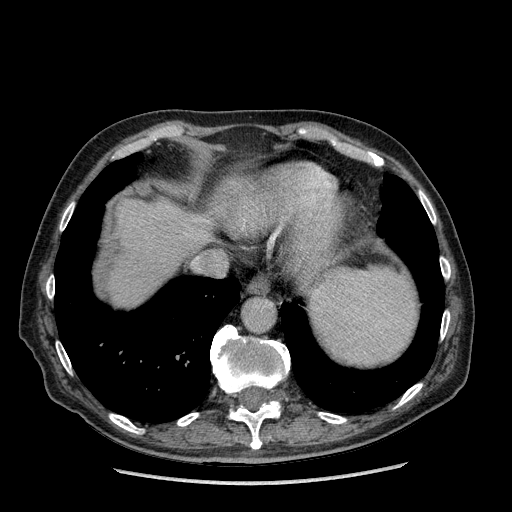

Abdomen | 512x512 | CT slice
liver: box(107, 199, 217, 306); box(208, 182, 228, 216)